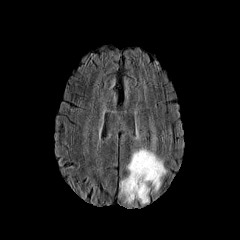
FLAIR MR.
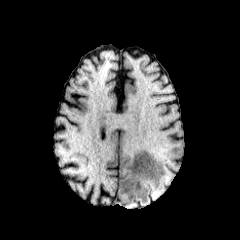
T1-weighted MR image of the same slice.
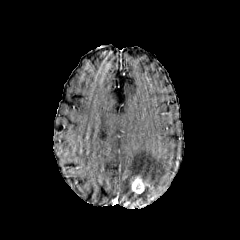
Same slice, post-contrast T1-weighted MR.
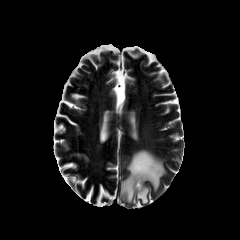
T2-weighted MRI.
240x240, Brain
Edema: bounding box <bbox>117, 149, 166, 205</bbox>, <bbox>136, 186, 149, 204</bbox>.
Enhancing tumor: bounding box <bbox>131, 175, 144, 193</bbox>.